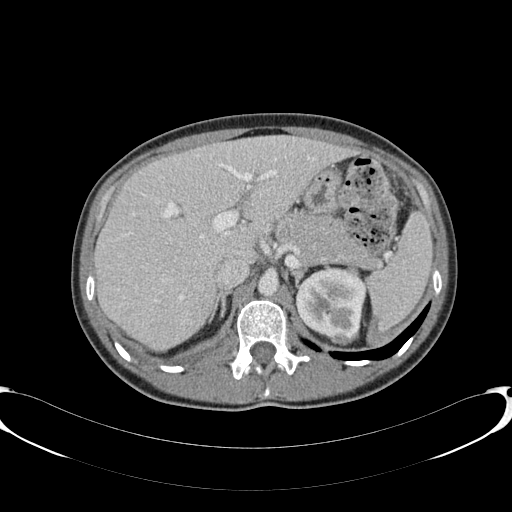

CT

Liver: bounding box <box>94,136,357,350</box>.
Kidney: bounding box <box>297,269,365,342</box>.